Liver; CT slice; Image size 512x512

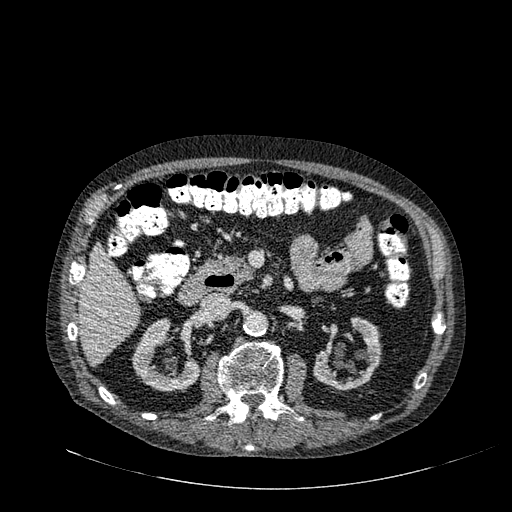

{
  "liver": [
    "bbox=[81, 245, 139, 365]"
  ],
  "kidney": [
    "bbox=[313, 317, 381, 390]",
    "bbox=[131, 318, 200, 391]"
  ]
}